FLAIR MRI.
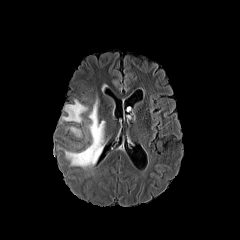
T1-weighted MRI.
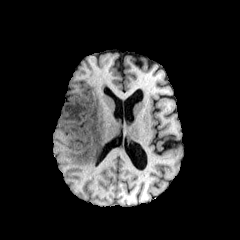
Post-contrast T1-weighted MRI.
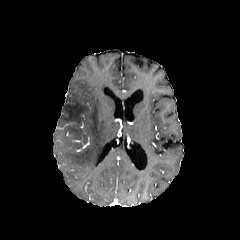
T2-weighted MR.
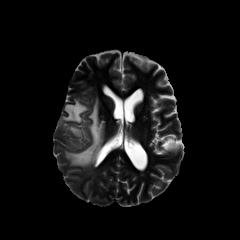
Edema = [x1=62, y1=100, x2=87, y2=123], [x1=70, y1=128, x2=80, y2=135], [x1=65, y1=100, x2=105, y2=168].